Image size 512x512 | Liver | CT slice
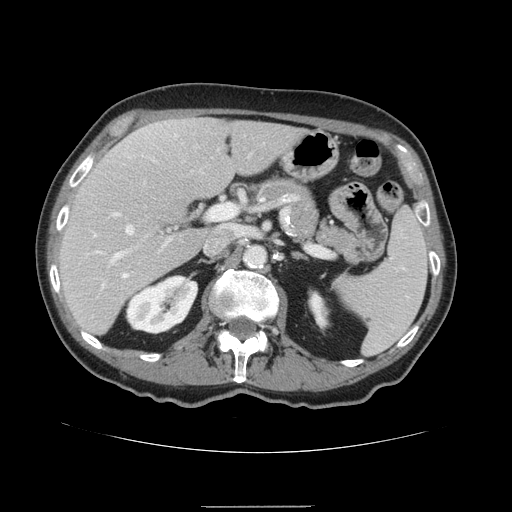 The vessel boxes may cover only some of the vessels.
6 hepatic vessel regions are located at x1=113, y1=252, x2=122, y2=260; x1=114, y1=213, x2=118, y2=215; x1=123, y1=274, x2=127, y2=277; x1=204, y1=204, x2=245, y2=252; x1=97, y1=251, x2=100, y2=251; x1=126, y1=225, x2=133, y2=233.